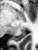

Hippocampus. MRI slice. The posterior hippocampus is located at box(13, 29, 25, 41).